FLAIR MR image.
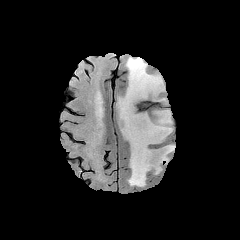
T1-weighted MR image.
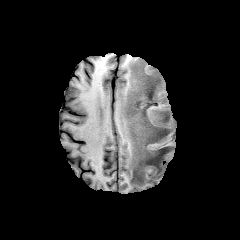
Post-contrast T1-weighted MR.
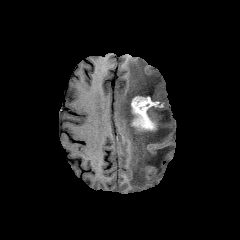
T2-weighted MR.
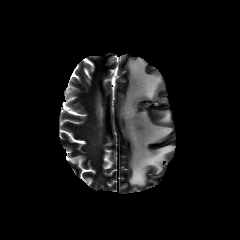
Brain
{"enhancing_tumor": ["region(131, 96, 156, 130)"], "non-enhancing_tumor_core": ["region(147, 110, 156, 123)", "region(130, 102, 166, 138)", "region(138, 101, 149, 111)", "region(146, 83, 155, 91)", "region(133, 93, 151, 97)"], "edema": ["region(120, 57, 173, 187)"]}